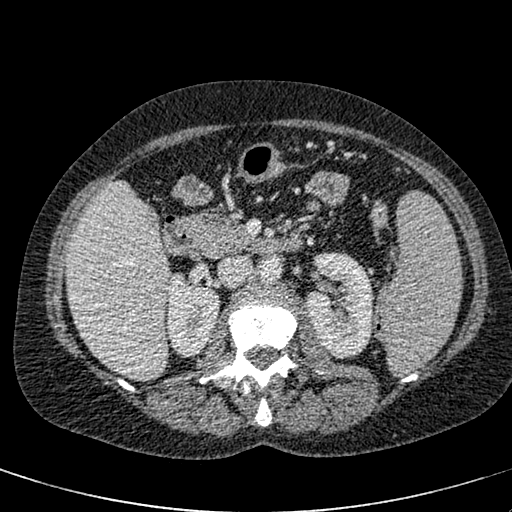
Abdomen. Computed tomography. 512x512. The hepatic lesion appears at box=[138, 207, 156, 226]. The liver is bounded by box=[64, 182, 169, 381]. 2 kidney regions appear at box=[165, 275, 219, 353]; box=[306, 253, 372, 358].